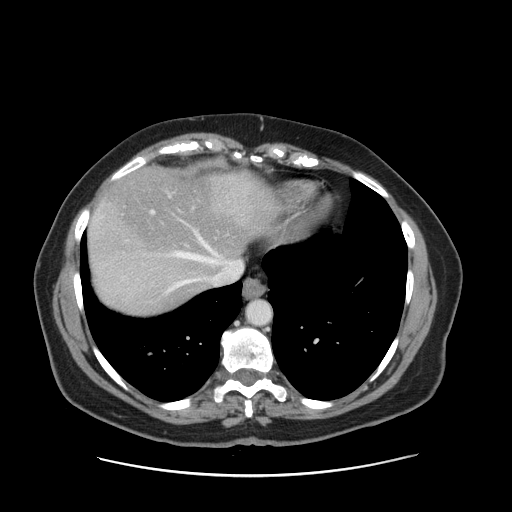
Abdomen; Computed tomography
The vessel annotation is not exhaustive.
hepatic vessel: {"x1": 151, "y1": 210, "x2": 154, "y2": 213}, {"x1": 167, "y1": 278, "x2": 197, "y2": 292}